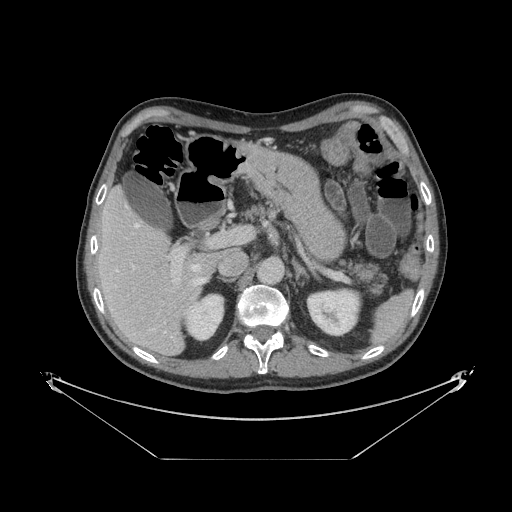
Computed tomography.

Pancreas at region(336, 259, 388, 295).